Head, Slice 109/155
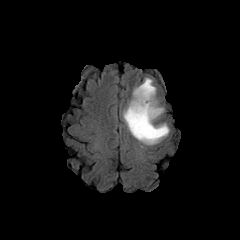
FLAIR MRI.
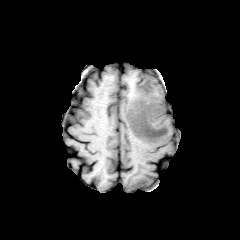
T1-weighted MR image.
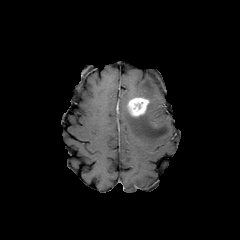
Post-contrast T1-weighted MR of the same slice.
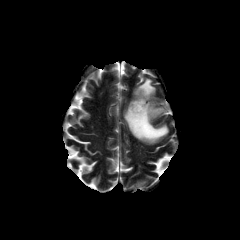
T2-weighted MRI of the same slice.
Enhancing tumor at <bbox>127, 96, 149, 116</bbox>.
Edema at <bbox>123, 78, 169, 144</bbox>.